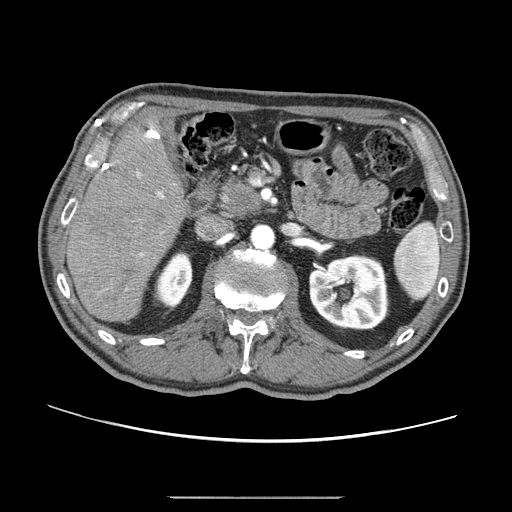 CT

The pancreas is located at rect(220, 165, 261, 216). The pancreatic tumor lies within rect(228, 184, 260, 214).